FLAIR magnetic resonance.
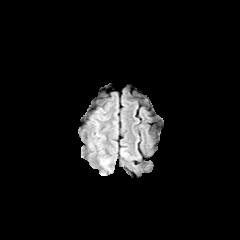
T1-weighted magnetic resonance.
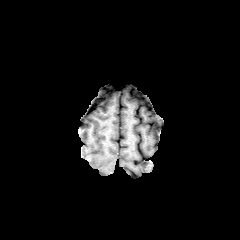
Post-contrast T1-weighted MR.
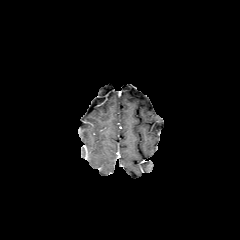
T2-weighted MR.
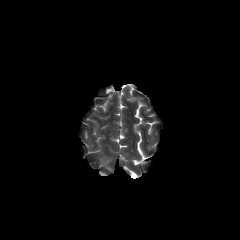
Brain.
<segmentation>
  <edema>[100,159,110,170]</edema>
</segmentation>